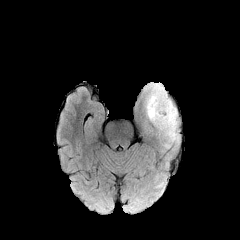
FLAIR magnetic resonance.
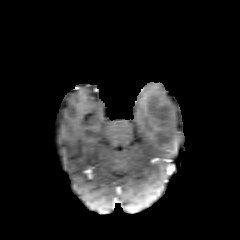
T1-weighted MRI.
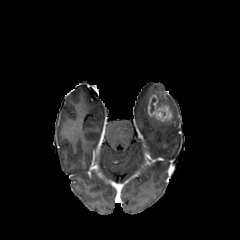
Post-contrast T1-weighted MRI.
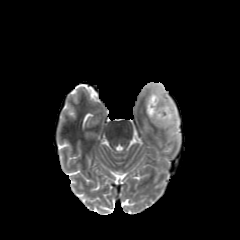
T2-weighted MR.
Findings:
* edema: 145, 83, 180, 144
* enhancing tumor: 148, 94, 172, 121